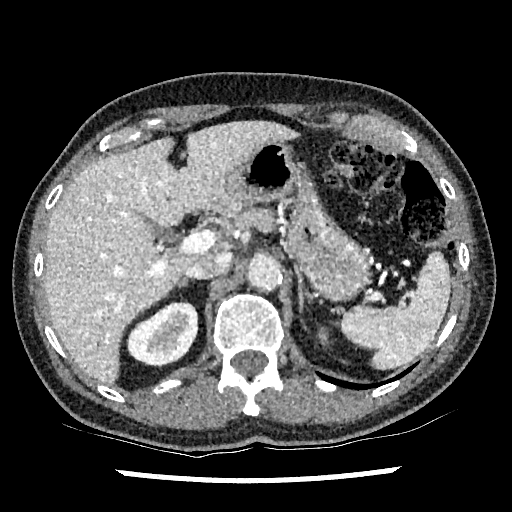
CT

kidney: (left=129, top=303, right=196, bottom=364) | liver: (left=45, top=121, right=298, bottom=383)